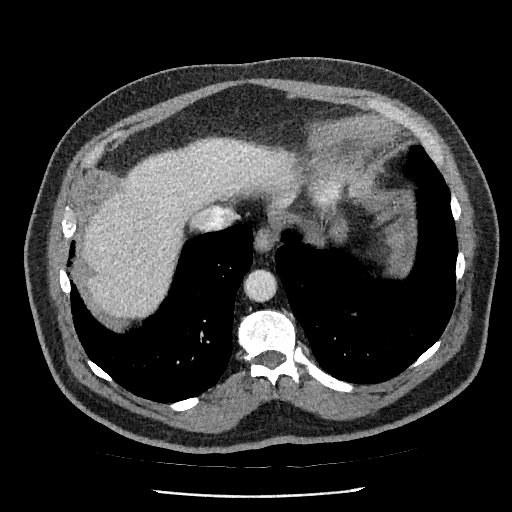

CT scan slice

Annotated regions:
• liver: region(83, 139, 299, 316)